CT. Abdomen. 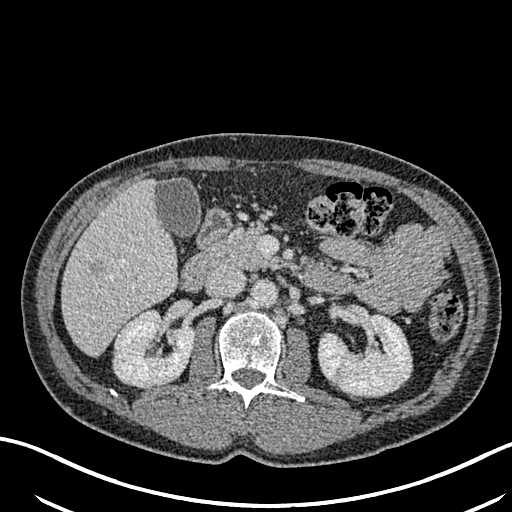
{"kidney": ["<bbox>319, 309, 411, 395</bbox>", "<bbox>114, 311, 193, 386</bbox>"], "liver": ["<bbox>63, 179, 177, 355</bbox>"], "focal_liver_lesion": ["<bbox>89, 259, 105, 277</bbox>"]}